Magnetic resonance 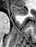

anterior_hippocampus:
  - [11,5,27,15]